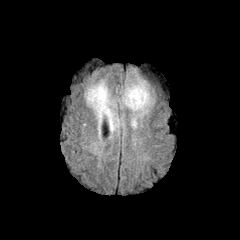
FLAIR magnetic resonance.
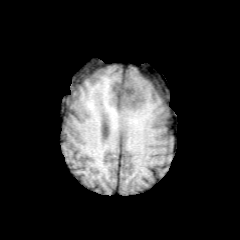
Same slice, T1-weighted MRI.
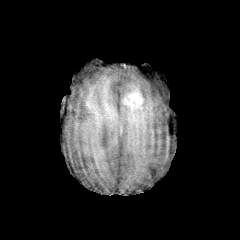
Same slice, post-contrast T1-weighted MR.
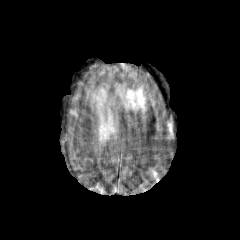
T2-weighted MRI.
Image size 240x240. Head.
Edema: bbox(121, 83, 149, 113); bbox(87, 83, 118, 132).
Enhancing tumor: bbox(122, 88, 143, 110).